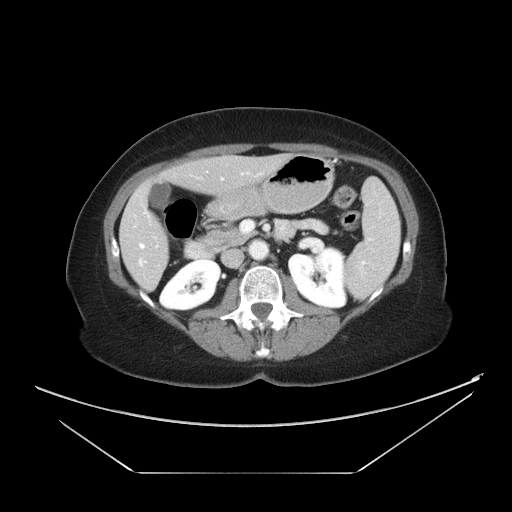

CT image.
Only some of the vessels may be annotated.
7 hepatic vessel regions are located at [139,244,143,247], [139,259,144,265], [221,177,222,179], [241,172,248,174], [144,207,147,214], [134,225,135,227], [156,245,157,247].